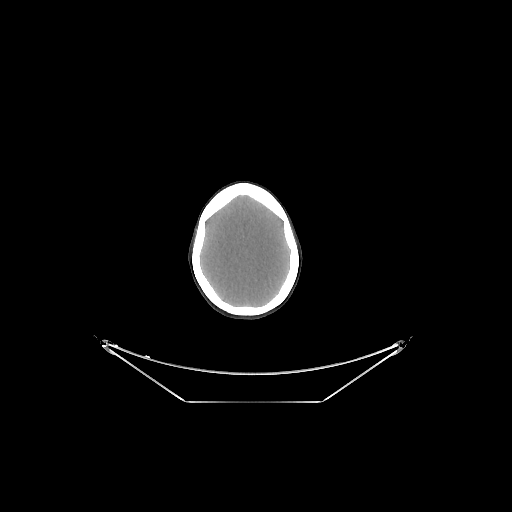 Head. CT slice.
Brain: {"x1": 200, "y1": 195, "x2": 290, "y2": 307}.